Magnetic resonance, Medial temporal lobe, 37x52 px

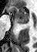 The anterior hippocampus is located at bbox=[6, 5, 28, 21]. The posterior hippocampus appears at bbox=[16, 22, 27, 26].